Slice 18 of 77; CT scan slice 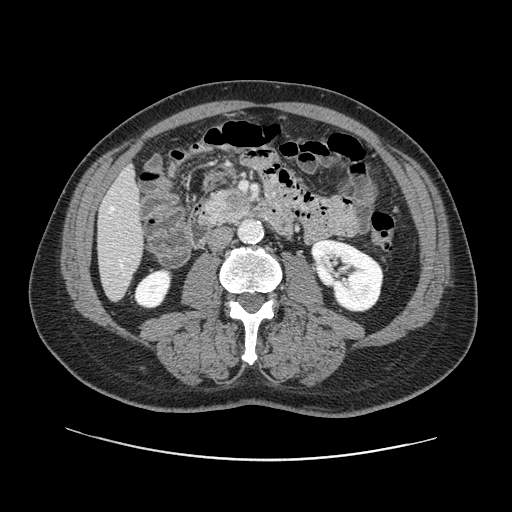

{
  "pancreas": [
    "left=204, top=187, right=254, bottom=225"
  ],
  "pancreatic_tumor": [
    "left=226, top=190, right=249, bottom=211"
  ]
}